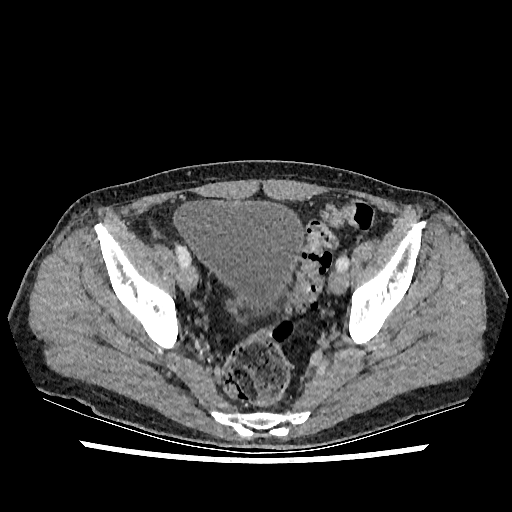
CT image
Urinary bladder: bounding box (179, 199, 305, 316).